FLAIR magnetic resonance.
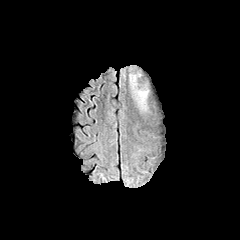
T1-weighted MR image.
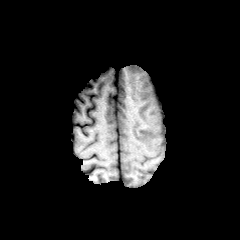
Post-contrast T1-weighted MRI.
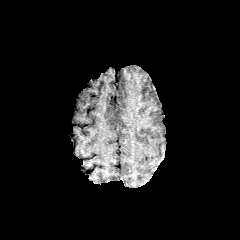
T2-weighted MR.
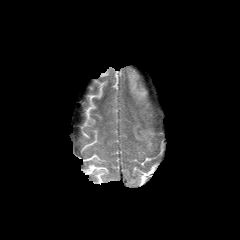
Image size 240x240
The edema appears at <bbox>129, 72, 147, 103</bbox>.